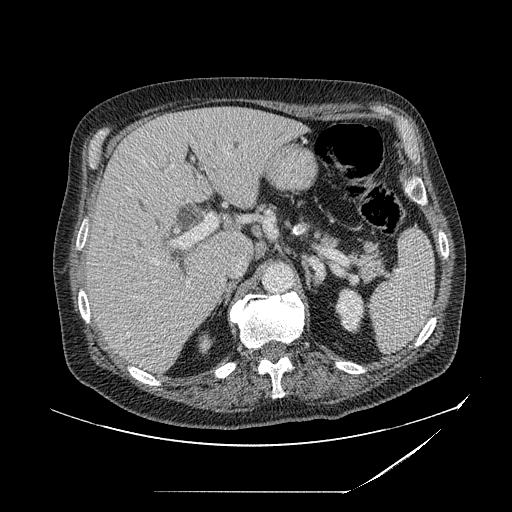

CT scan slice.
Pancreas: bounding box (left=315, top=228, right=339, bottom=247), (left=355, top=242, right=386, bottom=282).